CT slice, Field of view 434 mm wide, 1.00 mm slice spacing

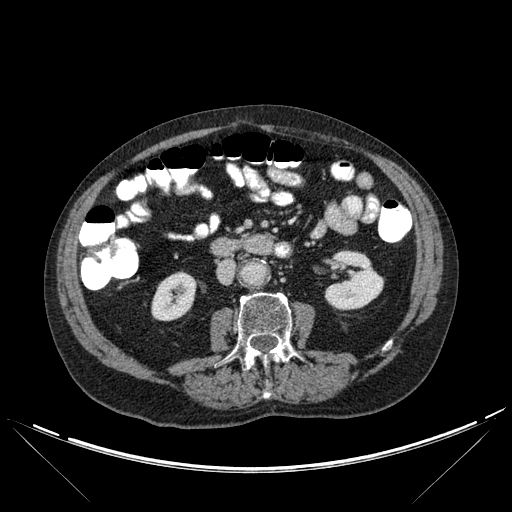

2 kidney regions are located at bbox=[325, 251, 383, 309]; bbox=[152, 272, 195, 320]. 2 bone regions are located at bbox=[227, 293, 291, 368]; bbox=[264, 383, 270, 396].